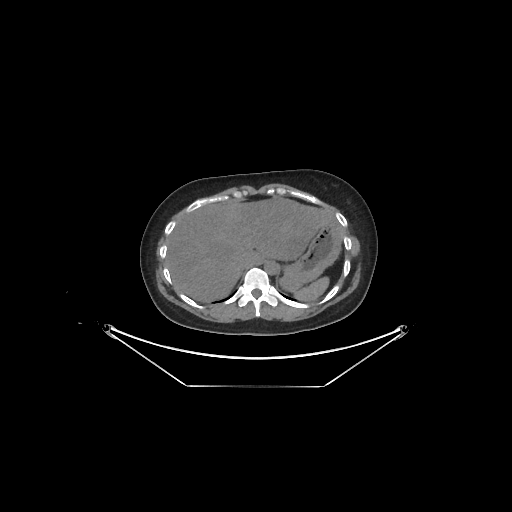
512x512 px; Liver; CT slice

liver:
  - 164:196:346:300